Slice index 121, Image width 240 mm
FLAIR MR.
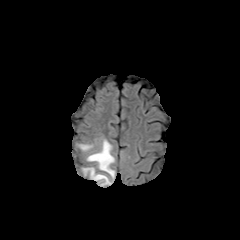
T1-weighted magnetic resonance.
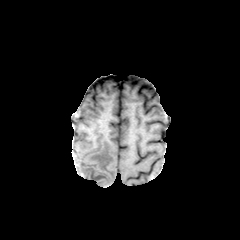
Post-contrast T1-weighted MR.
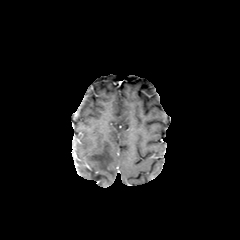
T2-weighted MRI.
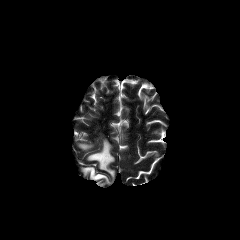
Edema = [x1=77, y1=138, x2=115, y2=185].